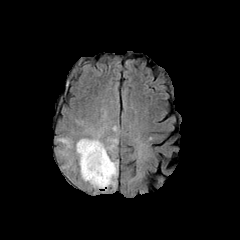
FLAIR MRI.
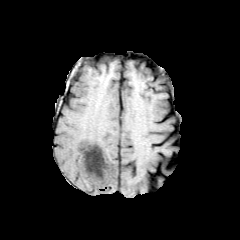
T1-weighted magnetic resonance of the same slice.
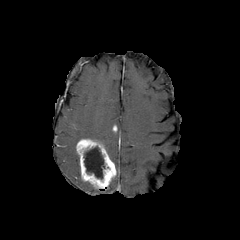
Post-contrast T1-weighted MR image of the same slice.
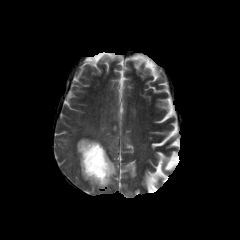
T2-weighted MR image.
non-enhancing_tumor_core:
  - 84, 146, 106, 180
edema:
  - 55, 106, 121, 190
  - 83, 180, 97, 193
enhancing_tumor:
  - 76, 138, 116, 187